Liver; CT scan slice 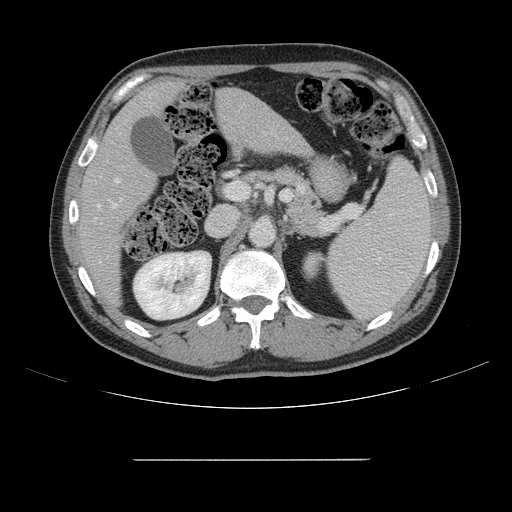 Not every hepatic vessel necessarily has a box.
Hepatic vessel: {"x1": 111, "y1": 201, "x2": 116, "y2": 208}, {"x1": 99, "y1": 261, "x2": 100, "y2": 262}, {"x1": 98, "y1": 205, "x2": 100, "y2": 208}, {"x1": 94, "y1": 218, "x2": 95, "y2": 221}, {"x1": 115, "y1": 178, "x2": 119, "y2": 182}, {"x1": 119, "y1": 198, "x2": 121, "y2": 201}.